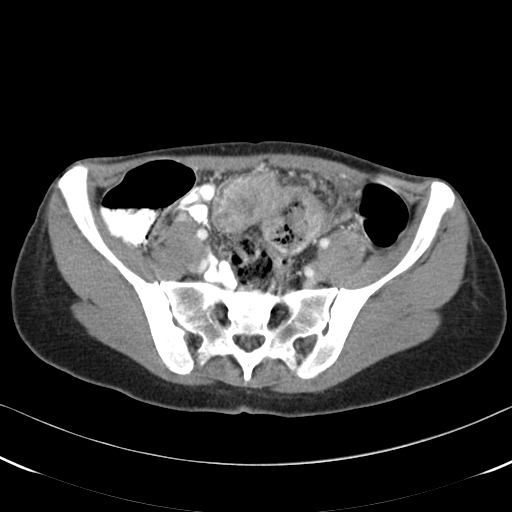
CT slice. Findings:
- colon tumor: bbox(212, 178, 322, 240)